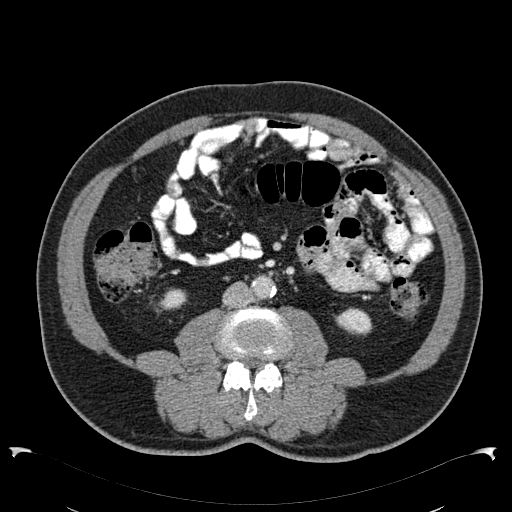
CT slice, Abdomen
Segmented structures:
- kidney: (160,289,185,309), (336,308,371,334)